Field of view 360x360 mm, 512x512 px, CT scan slice
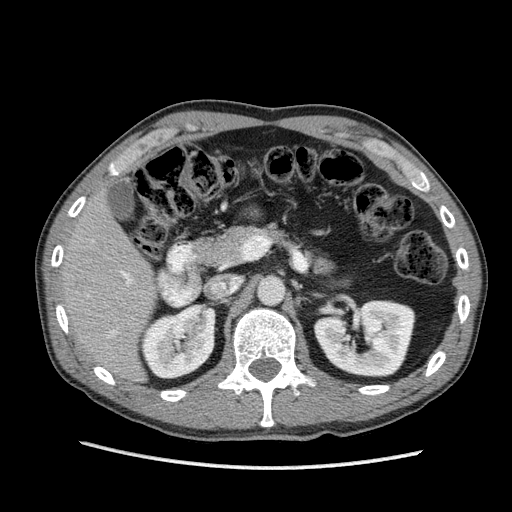

kidney:
  - (143, 305, 214, 377)
  - (315, 301, 413, 375)
liver:
  - (58, 187, 165, 383)